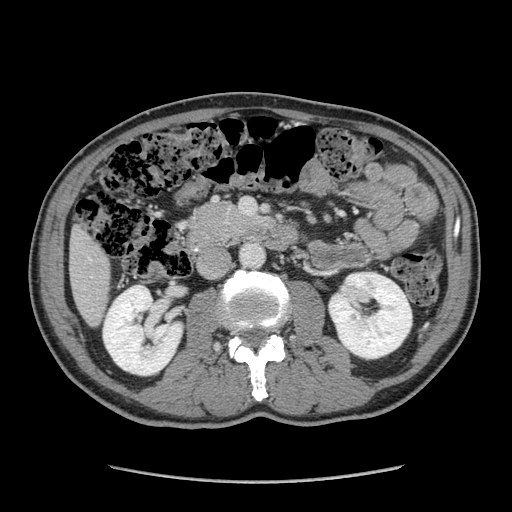
512x512 px. Abdomen. CT slice. {"pancreas": ["l=186, t=200, r=260, b=245"]}